Slice 75/168; Abdomen; CT scan slice

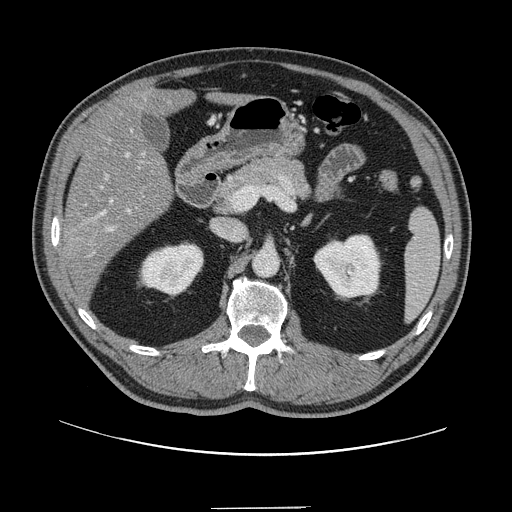
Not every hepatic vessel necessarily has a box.
* liver tumor: 62,224,100,261
* hepatic vessel: 110,200,112,202; 143,153,144,155; 90,211,106,220; 127,209,130,212; 126,154,129,156; 105,176,107,179; 101,186,103,188; 106,227,113,231